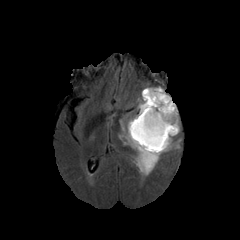
FLAIR MRI.
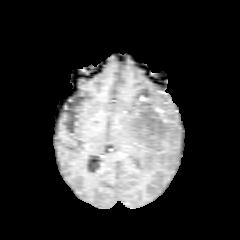
T1-weighted MR image.
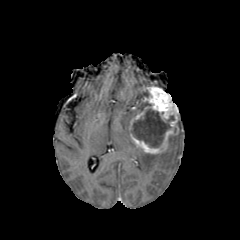
Post-contrast T1-weighted MRI.
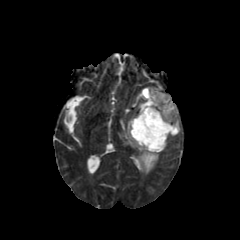
T2-weighted magnetic resonance.
Head | 240x240
The non-enhancing tumor core is at 131 108 170 148. The enhancing tumor appears at 129 86 179 154. 3 edema regions appear at 123 121 161 175, 137 98 144 112, 162 136 180 152.